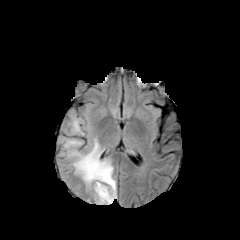
FLAIR MRI.
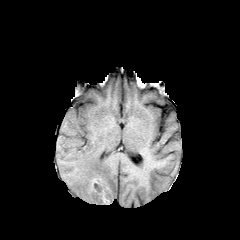
T1-weighted magnetic resonance of the same slice.
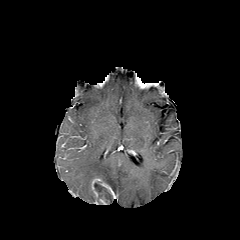
Post-contrast T1-weighted MR image of the same slice.
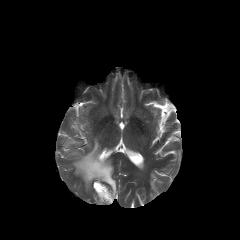
T2-weighted MR image.
240x240 px. Head.
Enhancing tumor: bounding box (102, 184, 115, 198).
Edema: bounding box (98, 192, 113, 204), (60, 118, 117, 203).
Non-enhancing tumor core: bounding box (92, 178, 112, 197).